Slice index 84; Brain
FLAIR MR image.
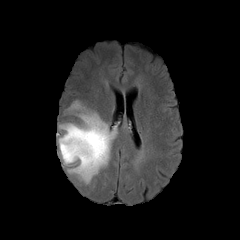
T1-weighted MRI.
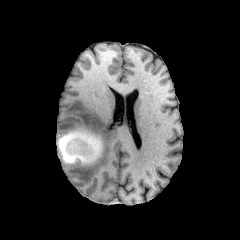
Post-contrast T1-weighted MR.
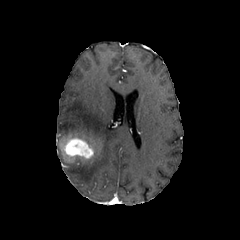
T2-weighted MR.
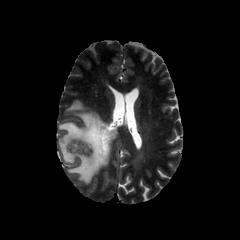
Edema: bounding box l=59, t=100, r=117, b=184.
Non-enhancing tumor core: bounding box l=60, t=135, r=101, b=162.
Enhancing tumor: bounding box l=65, t=139, r=92, b=158.